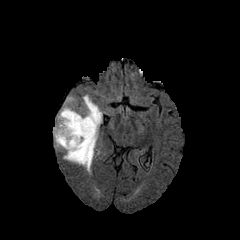
FLAIR MRI.
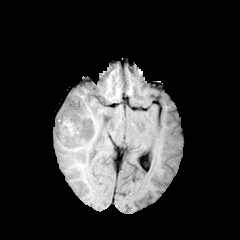
T1-weighted MRI.
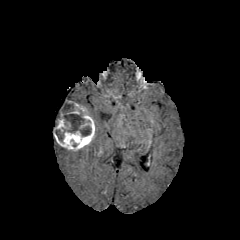
Post-contrast T1-weighted magnetic resonance of the same slice.
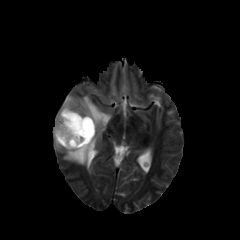
T2-weighted MR.
Non-enhancing tumor core = left=56, top=103, right=91, bottom=143.
Edema = left=55, top=102, right=65, bottom=121; left=54, top=94, right=104, bottom=175.
Enhancing tumor = left=53, top=99, right=94, bottom=150.